Thorax | CT 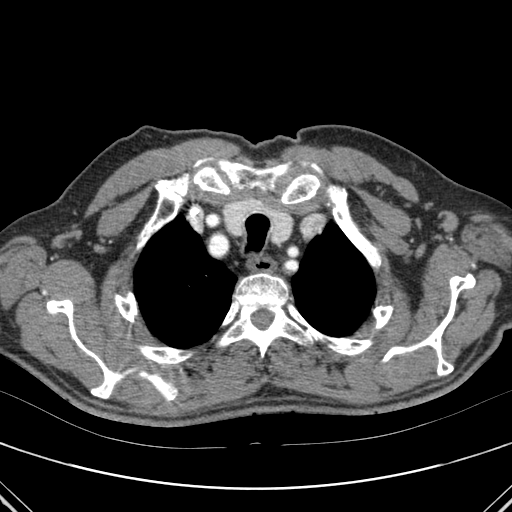 2 lung regions appear at [x1=291, y1=223, x2=375, y2=336], [x1=134, y1=215, x2=236, y2=348]. 14 bone regions are located at [x1=138, y1=174, x2=189, y2=247], [x1=46, y1=299, x2=120, y2=398], [x1=193, y1=167, x2=230, y2=194], [x1=373, y1=306, x2=392, y2=328], [x1=114, y1=292, x2=137, y2=322], [x1=218, y1=273, x2=372, y2=357], [x1=251, y1=181, x2=264, y2=189], [x1=382, y1=274, x2=475, y2=375], [x1=281, y1=174, x2=320, y2=203], [x1=194, y1=158, x2=213, y2=167], [x1=139, y1=346, x2=190, y2=363], [x1=148, y1=374, x2=177, y2=400], [x1=217, y1=159, x2=290, y2=189], [x1=327, y1=185, x2=380, y2=267].